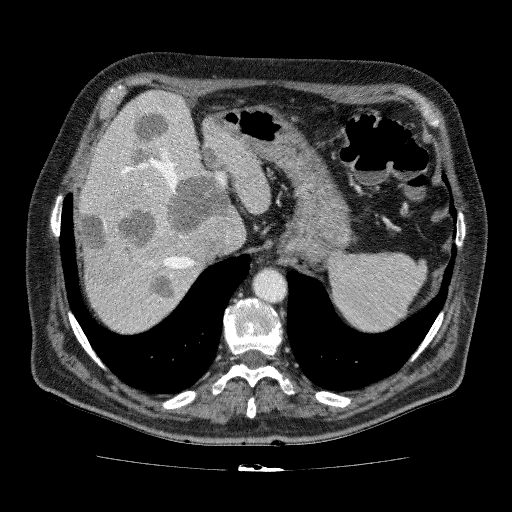
Computed tomography, 512x512 px
Liver at (79, 89, 270, 333).
Focal liver lesion at (145, 272, 177, 302), (115, 206, 157, 251), (165, 142, 233, 236), (80, 211, 111, 260), (126, 110, 170, 164).